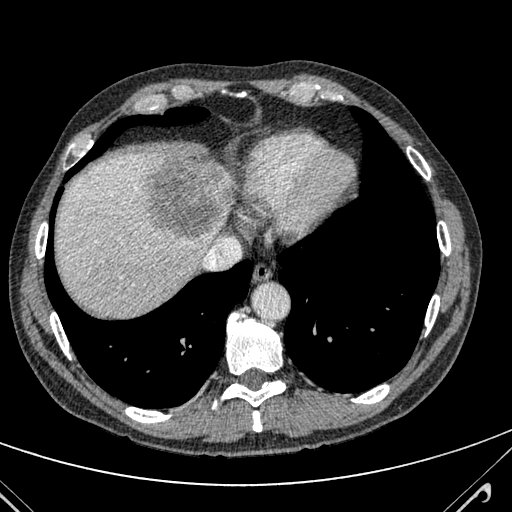 Computed tomography
The liver is located at bbox=[56, 153, 232, 314]. The liver lesion lies within bbox=[144, 157, 227, 239].